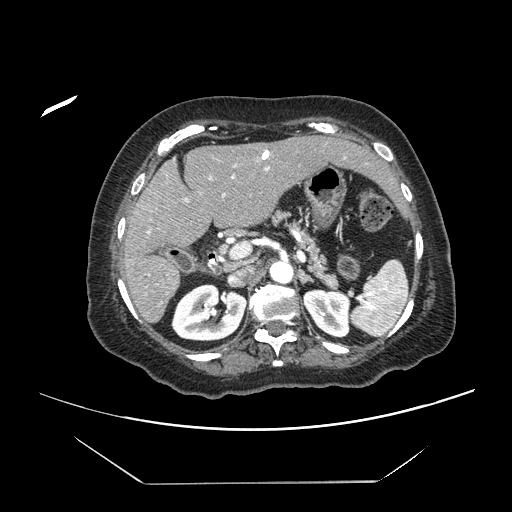
Abdomen. CT.
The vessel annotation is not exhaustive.
Annotated regions:
• hepatic vessel: l=231, t=242, r=250, b=257